Head, Field of view 240x240 mm
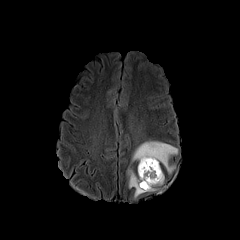
FLAIR MR.
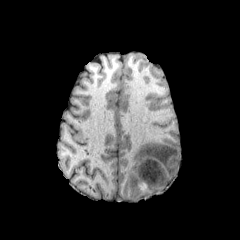
T1-weighted MR.
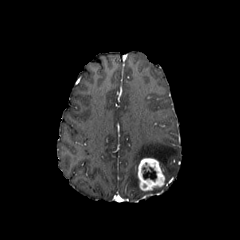
Post-contrast T1-weighted magnetic resonance.
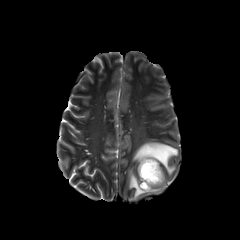
T2-weighted MRI of the same slice.
edema: 132 141 177 172, 129 168 146 198 | non-enhancing tumor core: 143 171 156 179 | enhancing tumor: 137 157 164 191